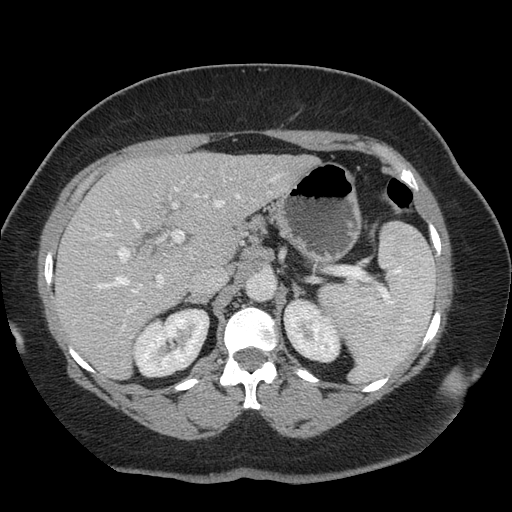 Computed tomography; Liver
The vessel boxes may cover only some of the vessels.
partial: true
hepatic_vessel:
  # 15 of 20 shown
  - (132,290,137,293)
  - (116,211,119,214)
  - (157,275,163,287)
  - (236,194,239,198)
  - (214,200,223,207)
  - (102,233,111,237)
  - (134,221,139,227)
  - (96,277,128,290)
  - (126,310,131,314)
  - (173,204,176,207)
  - (270,175,280,182)
  - (138,285,142,289)
  - (119,248,129,260)
  - (172,230,183,242)
  - (120,320,125,331)